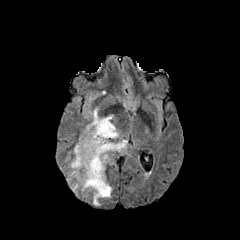
FLAIR MR.
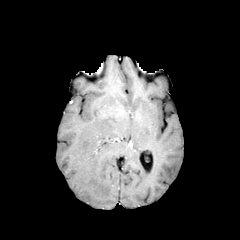
T1-weighted magnetic resonance of the same slice.
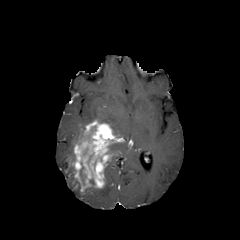
Same slice, post-contrast T1-weighted MR image.
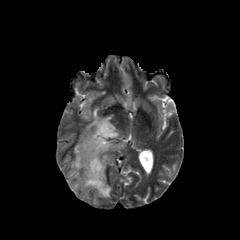
T2-weighted MR image.
Head
The non-enhancing tumor core lies within 79,163,86,185. The enhancing tumor appears at 72,120,124,191. 5 edema regions are located at 70,181,80,195; 85,107,119,134; 66,158,74,183; 110,139,128,154; 85,169,112,205.